Image width 240 mm | Slice 56 of 155 | Brain
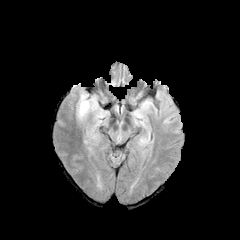
FLAIR MR.
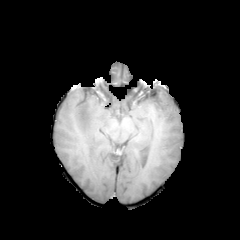
Same slice, T1-weighted magnetic resonance.
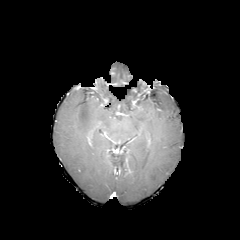
Post-contrast T1-weighted MR image of the same slice.
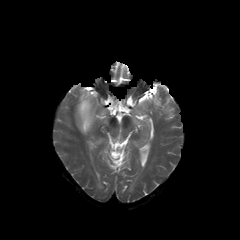
Same slice, T2-weighted MR.
2 edema regions appear at 76,91,105,136; 135,98,149,124.